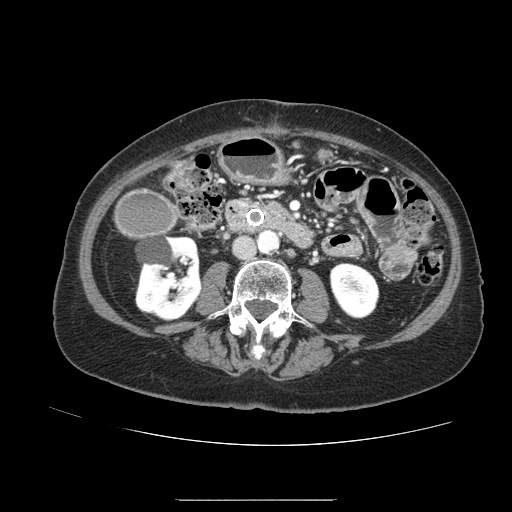
CT. Abdomen.

{
  "pancreas": [
    "264,201,290,217",
    "241,199,252,204"
  ]
}